Computed tomography; Image width 472 mm; Abdomen

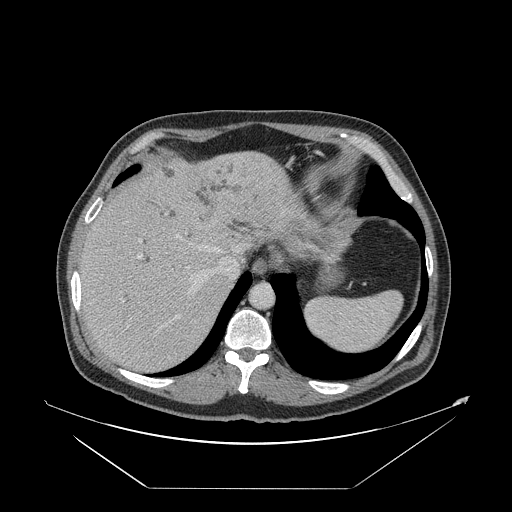
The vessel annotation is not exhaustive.
9 hepatic vessel regions appear at 139, 239, 140, 242; 119, 299, 124, 302; 155, 327, 161, 333; 189, 243, 193, 245; 175, 232, 181, 239; 187, 243, 239, 294; 137, 253, 142, 258; 243, 243, 250, 248; 169, 316, 179, 321.